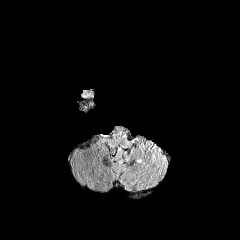
FLAIR MR image.
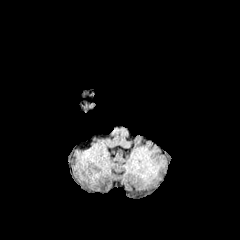
T1-weighted MR.
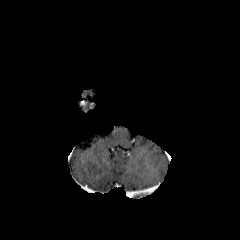
Post-contrast T1-weighted magnetic resonance of the same slice.
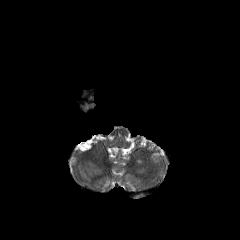
T2-weighted MR.
{
  "non-enhancing_tumor_core": [
    "box(79, 90, 94, 111)"
  ]
}